240x240 px; Slice 59/155
FLAIR MRI.
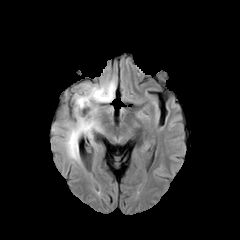
T1-weighted magnetic resonance.
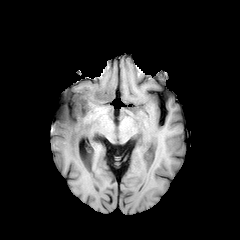
Post-contrast T1-weighted MR.
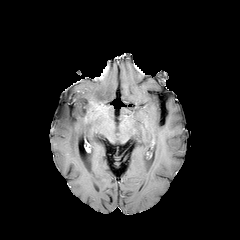
T2-weighted MRI.
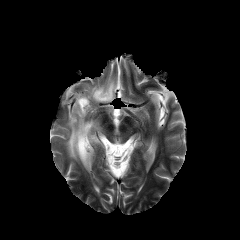
non-enhancing_tumor_core:
  - box(70, 102, 76, 125)
edema:
  - box(52, 78, 116, 166)